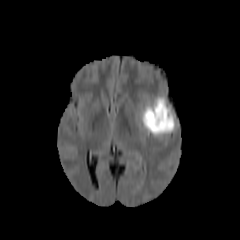
FLAIR MRI.
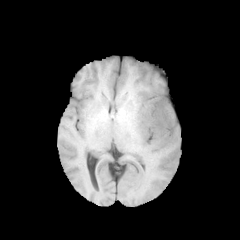
Same slice, T1-weighted magnetic resonance.
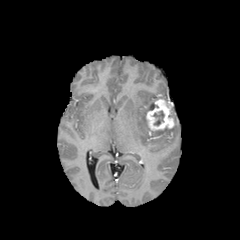
Same slice, post-contrast T1-weighted magnetic resonance.
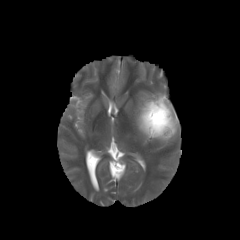
Same slice, T2-weighted magnetic resonance.
Brain
enhancing tumor: bbox(145, 97, 176, 130) | non-enhancing tumor core: bbox(147, 118, 177, 134); bbox(154, 110, 164, 124) | edema: bbox(134, 94, 178, 142)